Slice 58/104. CT. 512x512 px.

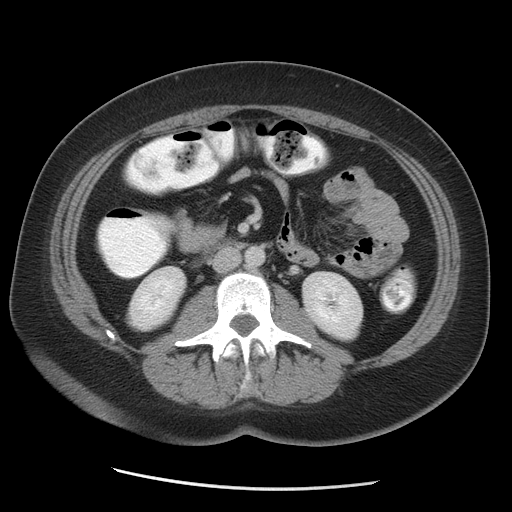 * kidney: left=303, top=273, right=361, bottom=338; left=130, top=268, right=183, bottom=328